Slice 9 of 49 | Field of view 330x330 mm | Computed tomography 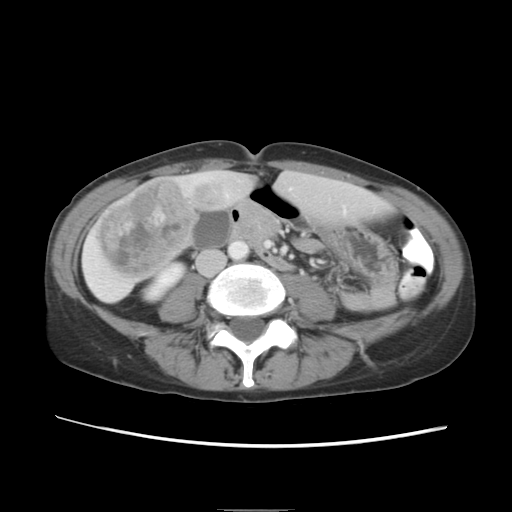
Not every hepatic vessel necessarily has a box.
hepatic vessel: 226 194 228 196, 90 283 92 284 | liver tumor: 95 179 193 279